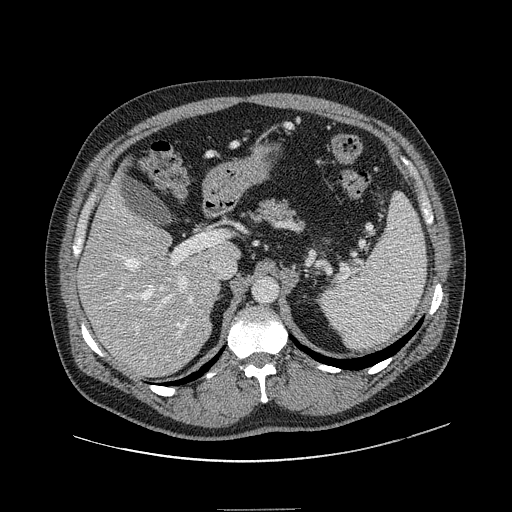
CT

<segmentation>
  <pancreas>[251,201,296,224]</pancreas>
</segmentation>